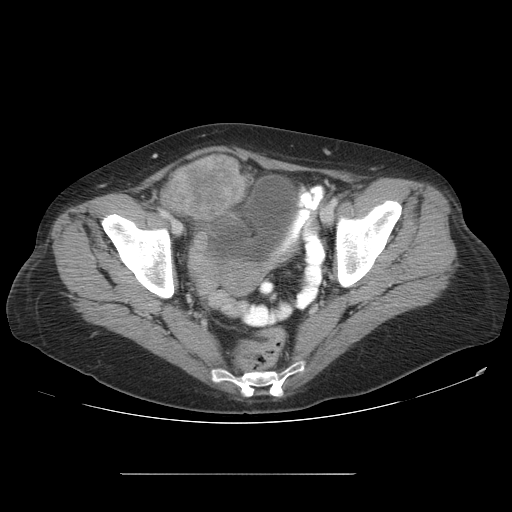

CT scan slice.

Colon tumor at (x1=161, y1=154, x2=245, y2=220).